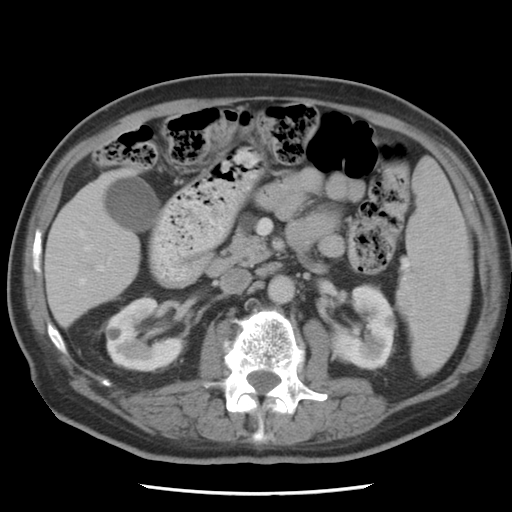 CT image

The pancreas is located at left=223, top=214, right=270, bottom=268.